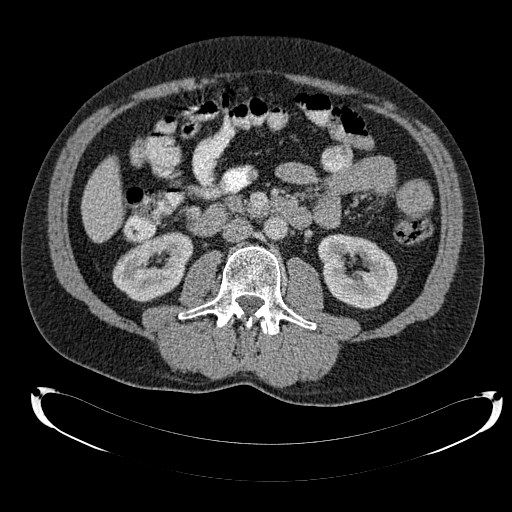
CT slice
2 kidney regions appear at x1=113, y1=233, x2=191, y2=300; x1=318, y1=234, x2=396, y2=308. The liver is located at x1=82, y1=161, x2=122, y2=241.